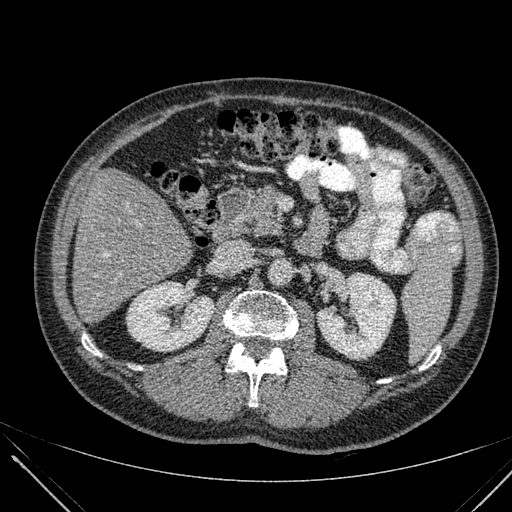 CT image
2 kidney regions are located at bbox(127, 282, 213, 350); bbox(318, 273, 395, 357). The liver is bounded by bbox(73, 170, 193, 323).